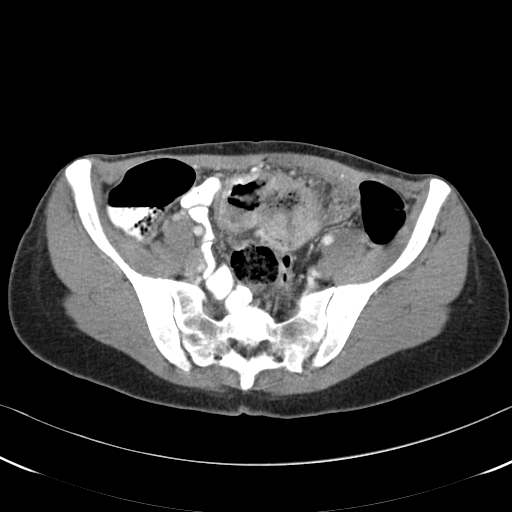

512x512 | CT image
Colon tumor: x1=216 y1=173 x2=318 y2=248.